Slice 227/536 | CT scan slice
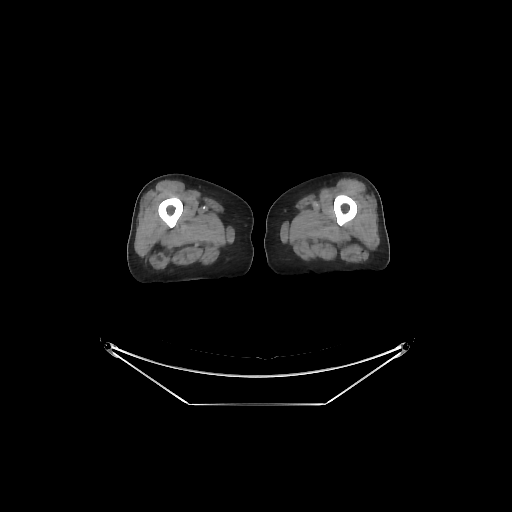
Segmented structures:
- bone: l=158, t=196, r=182, b=227; l=334, t=195, r=356, b=225